FLAIR MRI.
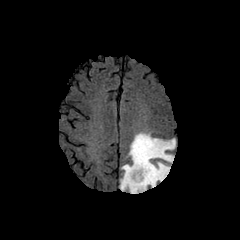
T1-weighted MR.
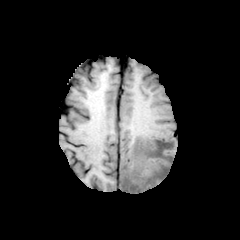
Post-contrast T1-weighted MR image.
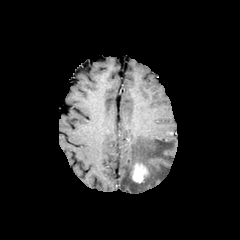
T2-weighted magnetic resonance.
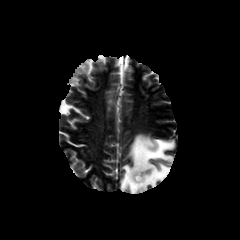
Annotated regions:
* enhancing tumor: [x1=130, y1=163, x2=149, y2=183]
* edema: [x1=120, y1=132, x2=175, y2=193]